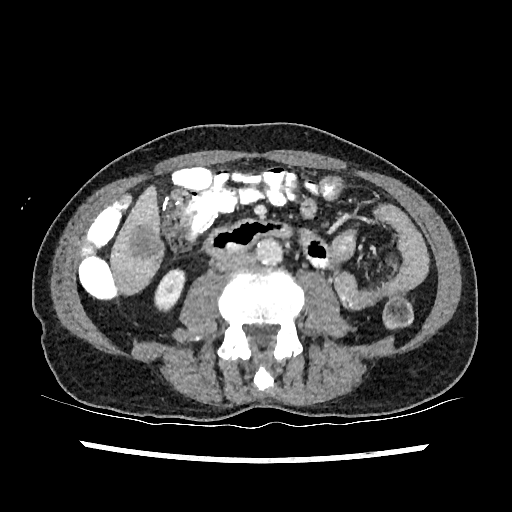

CT

{
  "kidney": [
    "156:270:183:308"
  ],
  "liver_lesion": [
    "130:225:162:257"
  ],
  "liver": [
    "112:187:162:293"
  ]
}